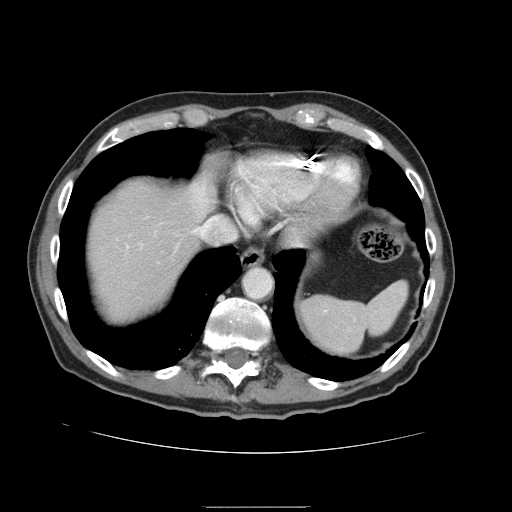
CT image
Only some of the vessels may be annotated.
The hepatic vessel is at box(195, 217, 237, 240).